FLAIR MRI.
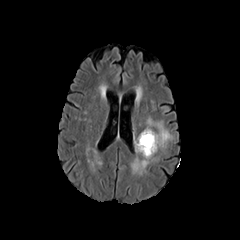
T1-weighted magnetic resonance.
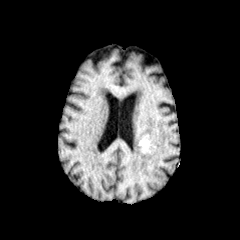
Post-contrast T1-weighted MR.
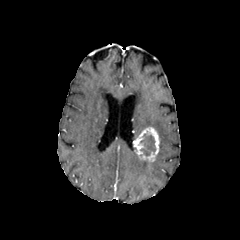
T2-weighted MR image.
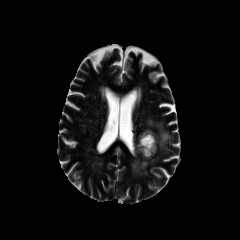
• enhancing tumor: bbox(134, 126, 160, 162)
• edema: bbox(131, 154, 149, 175); bbox(147, 117, 174, 150)
• non-enhancing tumor core: bbox(137, 133, 156, 157)